Image width 335 mm; Computed tomography; Image size 512x512

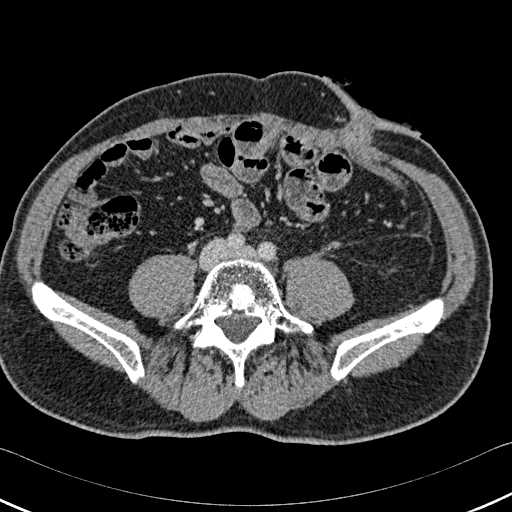 bone: x1=32, y1=283, x2=143, y2=382; x1=331, y1=300, x2=442, y2=379; x1=175, y1=259, x2=313, y2=387